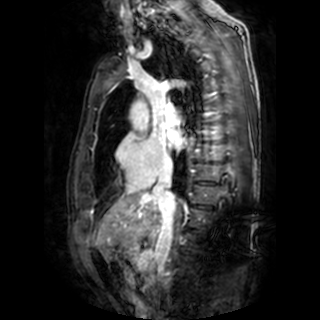
Magnetic resonance
Left atrium = (168,131,187,149).